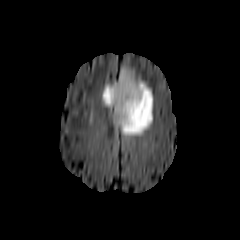
FLAIR MR.
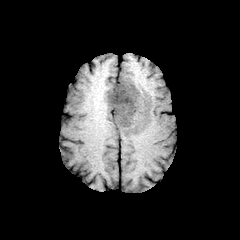
T1-weighted MR image.
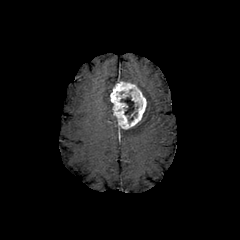
Same slice, post-contrast T1-weighted MR image.
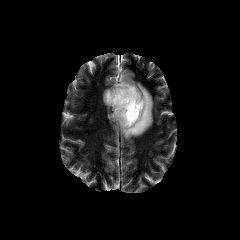
Same slice, T2-weighted MR image.
Head
<segmentation>
  <enhancing_tumor>(109,79,146,129)</enhancing_tumor>
  <non-enhancing_tumor_core>(121,97,134,115)</non-enhancing_tumor_core>
  <edema>(102,80,114,108), (119,69,153,138)</edema>
</segmentation>